CT image; Slice 21/41; 512x512 px
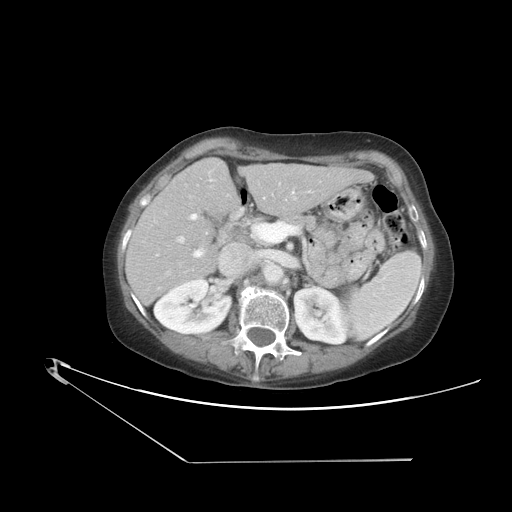
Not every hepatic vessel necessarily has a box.
6 hepatic vessel regions appear at region(191, 214, 196, 219); region(179, 237, 183, 242); region(263, 197, 265, 199); region(194, 250, 202, 256); region(307, 190, 310, 192); region(291, 190, 295, 199).